Image size 512x512, CT scan slice 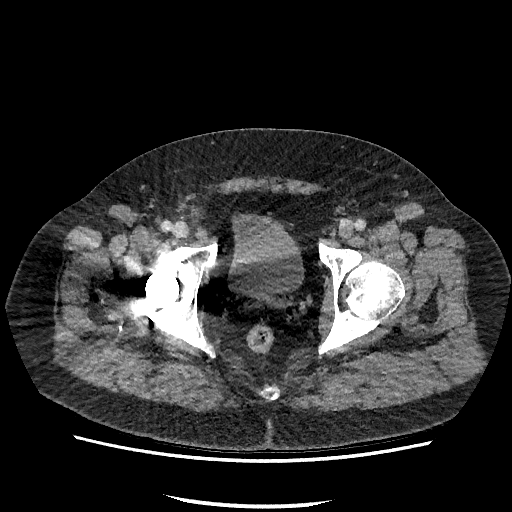

urinary bladder: box(229, 213, 303, 304)